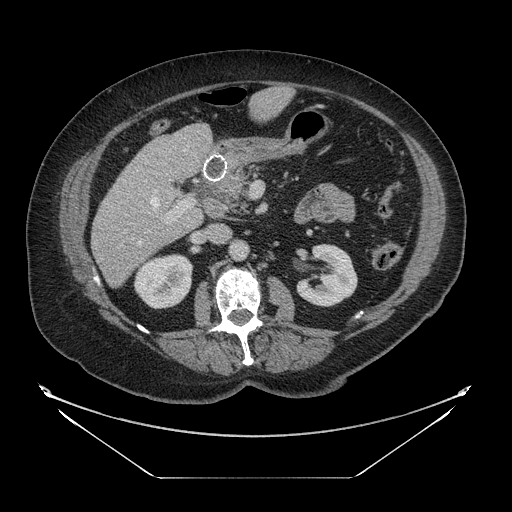
512x512 | Computed tomography | Abdomen
pancreas: [198, 168, 249, 210]